FLAIR magnetic resonance.
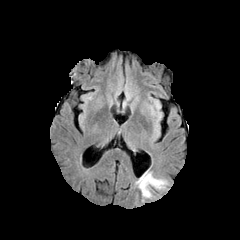
T1-weighted MRI.
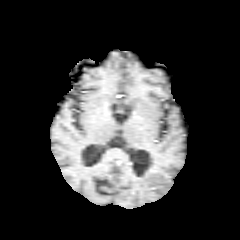
Post-contrast T1-weighted MR image.
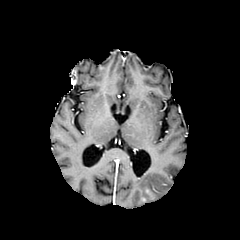
T2-weighted MR.
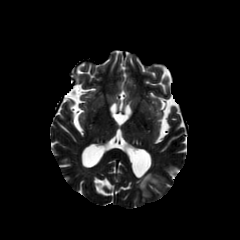
Image size 240x240
The edema appears at (left=136, top=169, right=168, bottom=197).